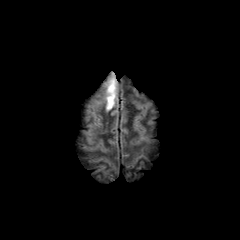
FLAIR magnetic resonance.
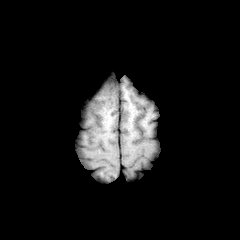
Same slice, T1-weighted magnetic resonance.
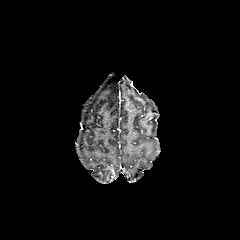
Same slice, post-contrast T1-weighted magnetic resonance.
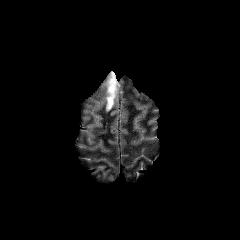
Same slice, T2-weighted MR.
240x240 px, Brain
Edema: bounding box 103 72 119 111.